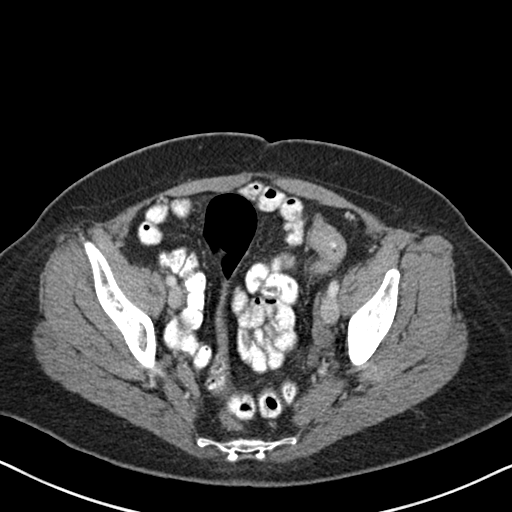 CT image
Findings:
* colon tumor: l=311, t=225, r=345, b=261